Image size 512x512, CT

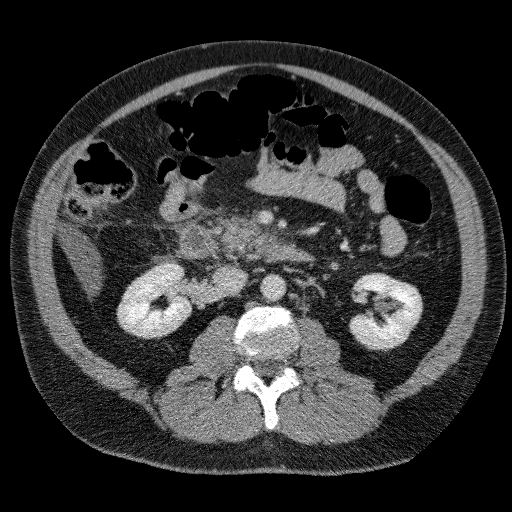

Kidney = 119 264 190 336, 350 275 420 348.
Liver = 58 223 99 291.